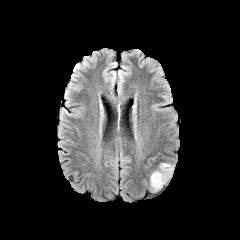
FLAIR MR.
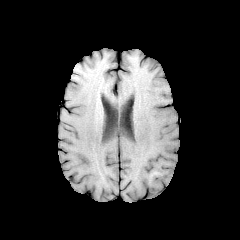
T1-weighted MRI.
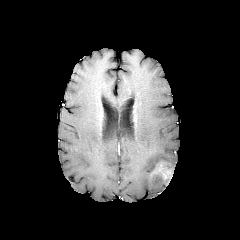
Post-contrast T1-weighted MR.
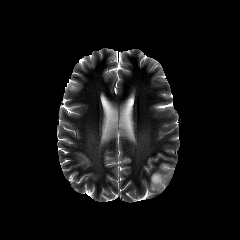
Same slice, T2-weighted MR.
Brain. 240x240.
Edema — region(150, 163, 174, 192).